FLAIR MRI.
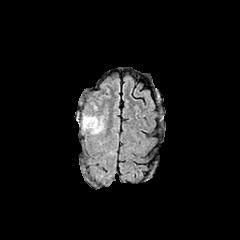
T1-weighted MR image.
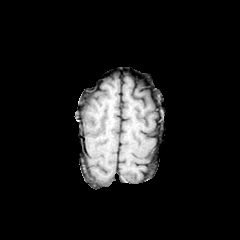
Post-contrast T1-weighted MR.
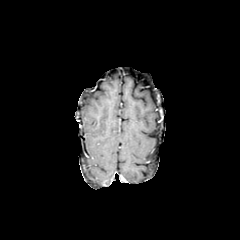
T2-weighted MRI.
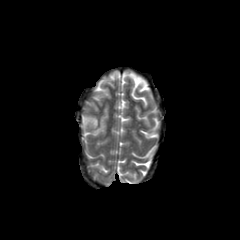
Head. 240x240 px.
Edema: (left=83, top=116, right=97, bottom=127).